MRI, Slice index 23, Medial temporal lobe

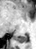
{"posterior_hippocampus": ["[15,34,27,43]"]}